Slice 35/111. Abdomen. CT slice.

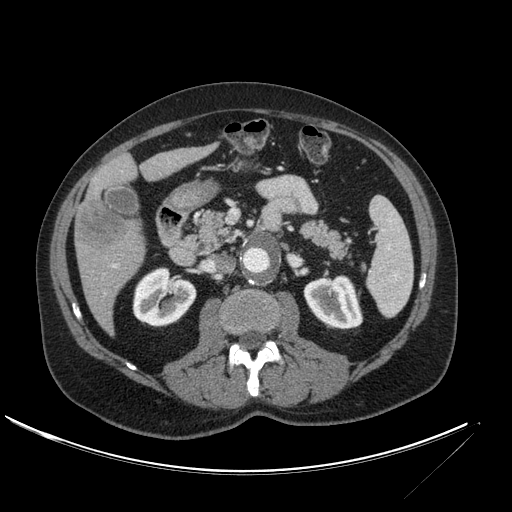
Liver at {"x1": 139, "y1": 142, "x2": 219, "y2": 180}, {"x1": 86, "y1": 152, "x2": 138, "y2": 197}, {"x1": 75, "y1": 219, "x2": 145, "y2": 334}.
Liver lesion at {"x1": 75, "y1": 192, "x2": 129, "y2": 251}.
Kidney at {"x1": 134, "y1": 269, "x2": 195, "y2": 325}, {"x1": 304, "y1": 277, "x2": 361, "y2": 327}.